Computed tomography.

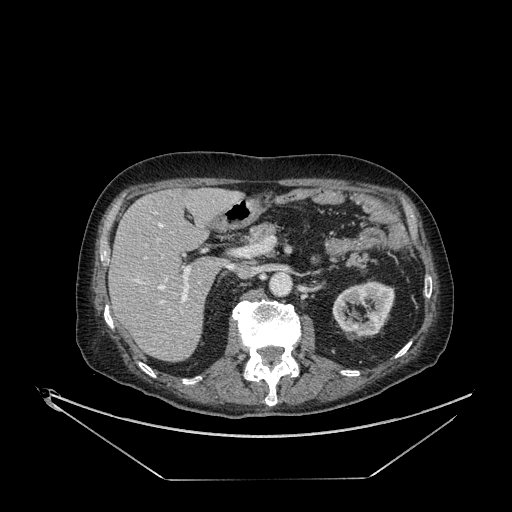 <segmentation>
  <kidney>x1=333, y1=282, x2=394, y2=335</kidney>
  <liver>x1=109, y1=188, x2=239, y2=361</liver>
</segmentation>